CT, Slice index 374

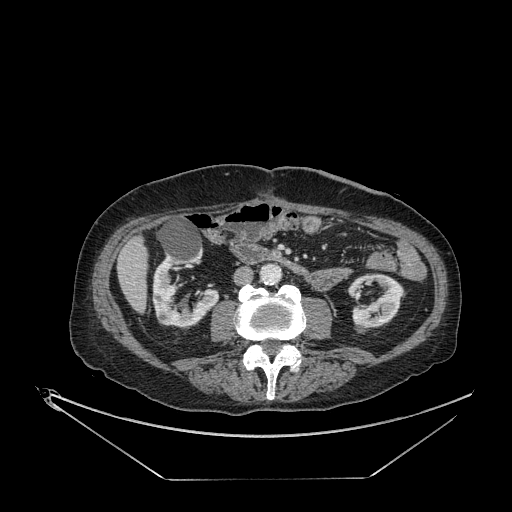

<segmentation>
  <kidney>193, 251, 201, 262; 153, 255, 218, 326; 349, 274, 403, 327</kidney>
  <liver>118, 236, 147, 313</liver>
</segmentation>